FLAIR magnetic resonance.
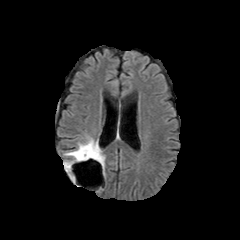
T1-weighted MR.
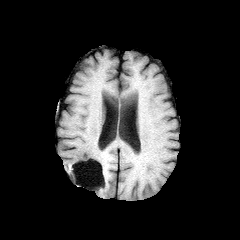
Post-contrast T1-weighted MRI.
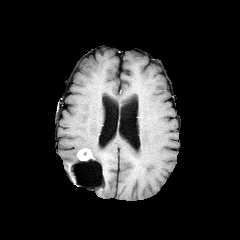
T2-weighted MR image.
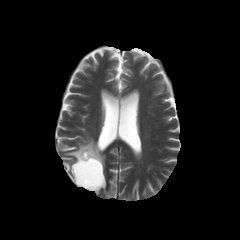
<segmentation>
  <non-enhancing_tumor_core>rect(68, 148, 103, 181)</non-enhancing_tumor_core>
  <edema>rect(98, 149, 105, 175); rect(63, 133, 97, 179)</edema>
  <enhancing_tumor>rect(77, 148, 93, 160)</enhancing_tumor>
</segmentation>